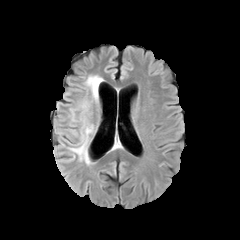
FLAIR MRI.
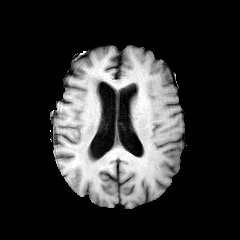
T1-weighted magnetic resonance.
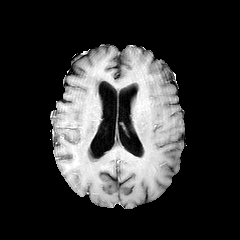
Post-contrast T1-weighted MRI.
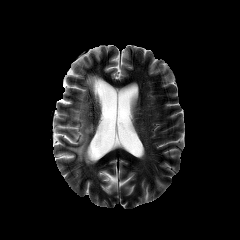
T2-weighted magnetic resonance.
Brain.
The edema lies within [68,74,103,163].